CT image
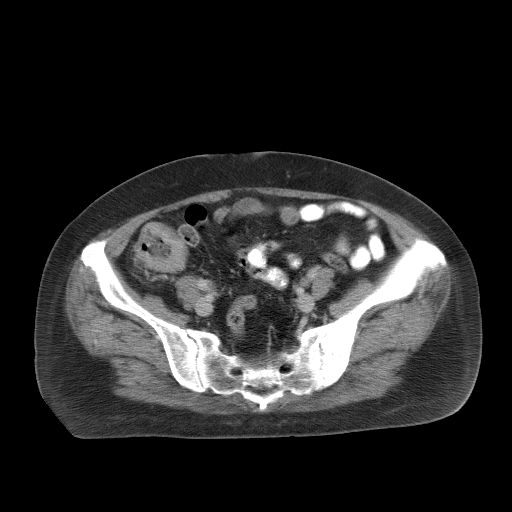 The colon tumor appears at x1=138 y1=223 x2=185 y2=271.